FLAIR magnetic resonance.
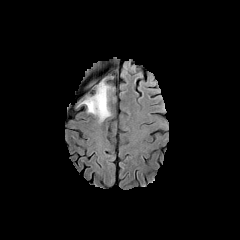
T1-weighted magnetic resonance.
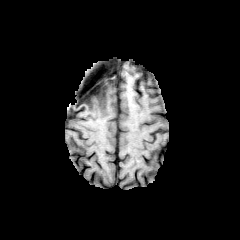
Post-contrast T1-weighted MR.
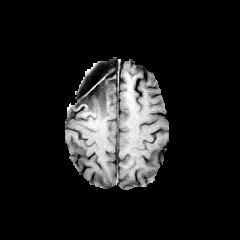
T2-weighted MRI.
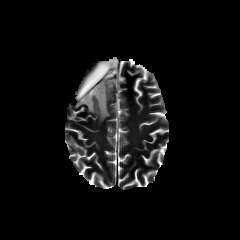
Head
Annotated regions:
• non-enhancing tumor core: {"x1": 84, "y1": 83, "x2": 101, "y2": 97}
• edema: {"x1": 80, "y1": 80, "x2": 112, "y2": 120}